Brain
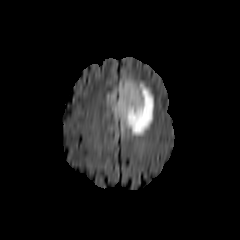
FLAIR magnetic resonance.
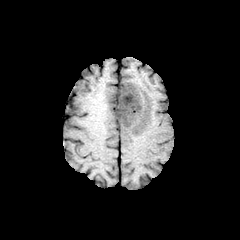
T1-weighted MRI.
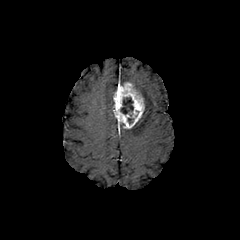
Post-contrast T1-weighted MRI.
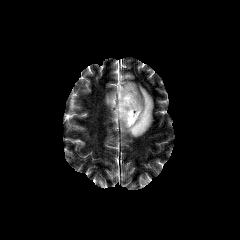
T2-weighted MRI of the same slice.
The enhancing tumor is at bbox(112, 81, 144, 128). The non-enhancing tumor core is located at bbox(120, 97, 133, 114). 2 edema regions are bounded by bbox(105, 88, 116, 109); bbox(121, 73, 154, 137).